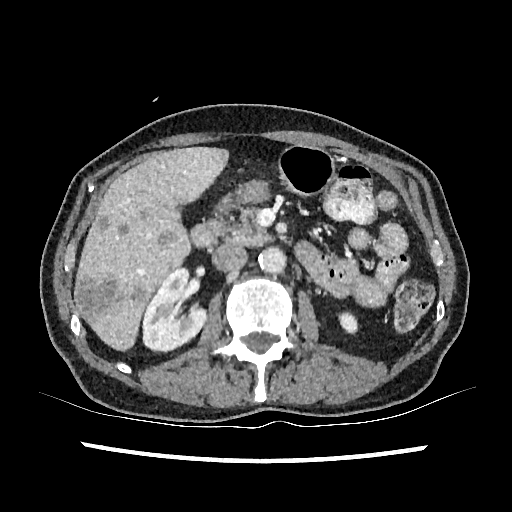

Computed tomography | 512x512 px
{"focal_liver_lesion": ["l=96, t=216, r=110, b=232", "l=130, t=285, r=146, b=302", "l=157, t=230, r=177, b=245", "l=139, t=208, r=150, b=220", "l=118, t=224, r=128, b=235", "l=75, t=278, r=123, b=319"], "liver": ["l=75, t=147, r=226, b=349"], "kidney": ["l=341, t=314, r=356, b=331", "l=143, t=266, r=205, b=350"]}